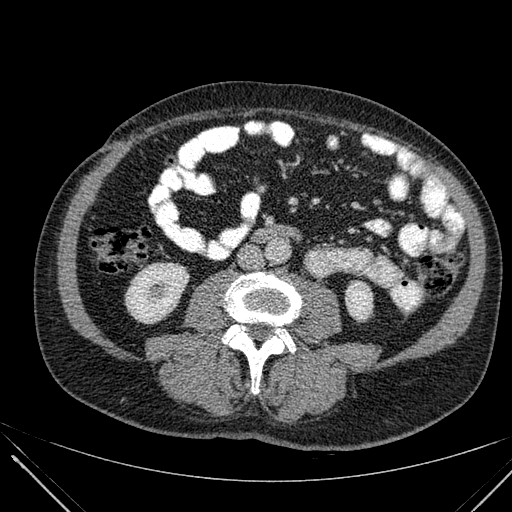

Abdomen, CT slice, 512x512
{"kidney": ["x1=126, y1=263, x2=188, y2=323", "x1=345, y1=281, x2=372, y2=319"]}